Slice index 33, Computed tomography, Image size 512x512, Abdomen 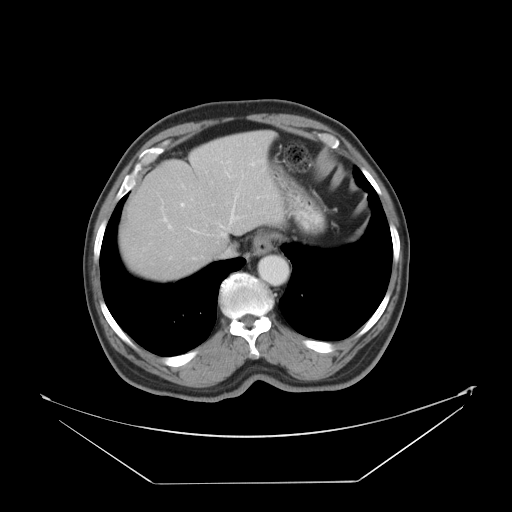

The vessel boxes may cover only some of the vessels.
{"hepatic_vessel": ["228,193,244,226", "248,204,250,206", "221,160,230,163", "250,161,254,165", "161,206,163,210", "218,223,222,227", "218,230,225,235", "168,224,171,228", "225,168,233,180", "160,216,166,221", "257,194,268,198", "169,257,171,259", "242,175,244,177", "190,228,197,232", "181,203,183,206"]}